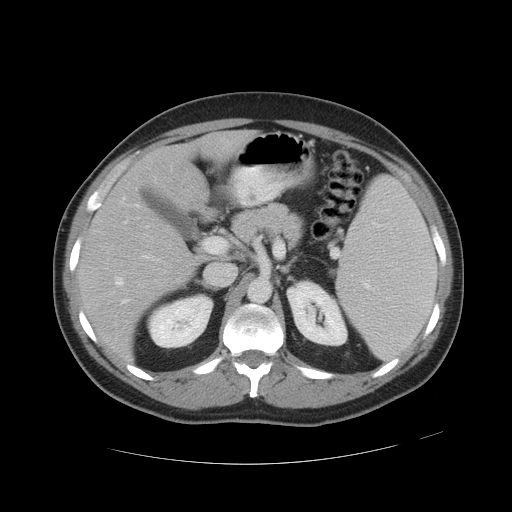
Computed tomography. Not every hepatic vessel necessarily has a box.
* hepatic vessel: box=[124, 221, 126, 222]; box=[143, 255, 157, 260]; box=[116, 277, 123, 284]; box=[135, 204, 138, 206]; box=[121, 197, 124, 203]; box=[145, 225, 148, 227]